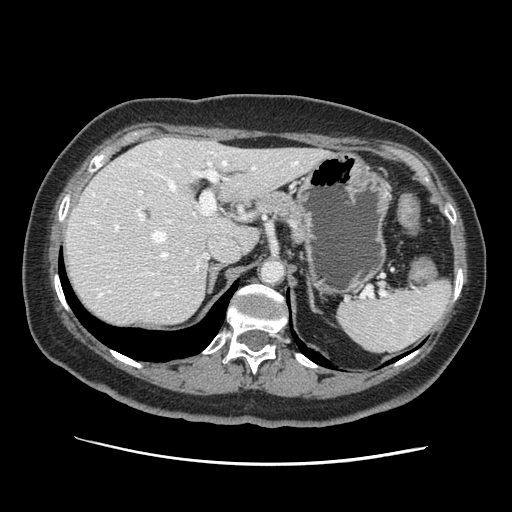 512x512 px, CT image

The spleen lies within x1=338 y1=280 x2=449 y2=352.